Image size 512x512 | CT slice | Liver

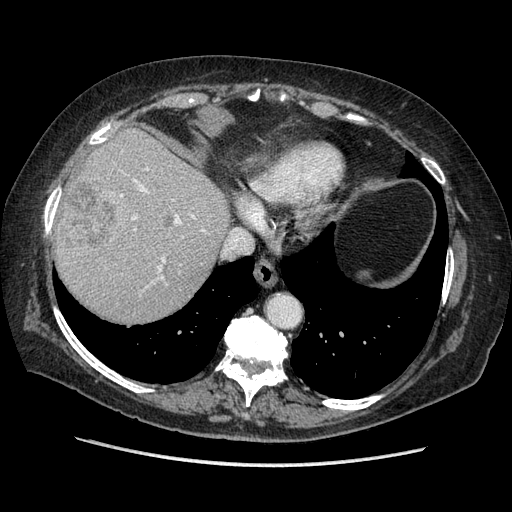 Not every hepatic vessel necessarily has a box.
liver_tumor:
  - x1=57, y1=177, x2=117, y2=250
hepatic_vessel:
  - x1=174, y1=218, x2=179, y2=222
  - x1=133, y1=216, x2=135, y2=218
  - x1=136, y1=181, x2=144, y2=190
  - x1=158, y1=263, x2=164, y2=269
  - x1=162, y1=258, x2=164, y2=261